Head
FLAIR MRI.
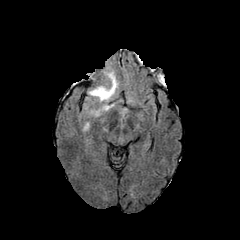
T1-weighted MR.
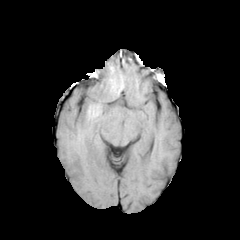
Post-contrast T1-weighted MR image.
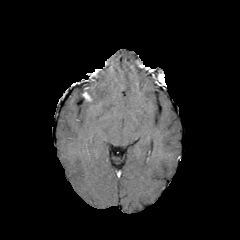
T2-weighted MR image.
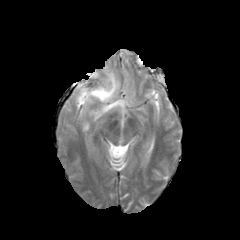
{
  "enhancing_tumor": [
    "(x1=84, y1=90, x2=93, y2=101)"
  ],
  "edema": [
    "(x1=87, y1=69, x2=118, y2=117)"
  ]
}